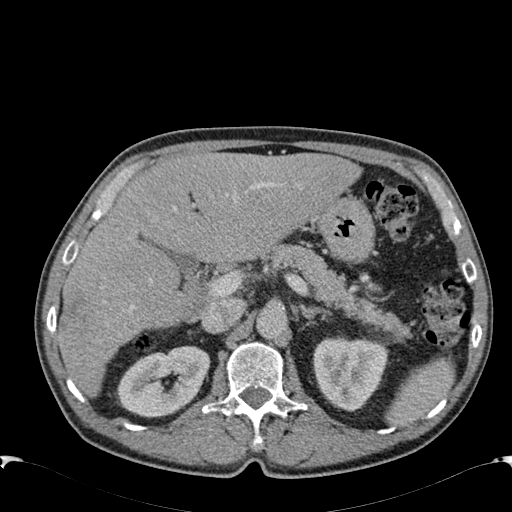
CT image; 512x512
Liver: (59,152,361,395).
Focal liver lesion: (61,287,93,337).
Kidney: (118,346,209,416), (314,338,386,410).